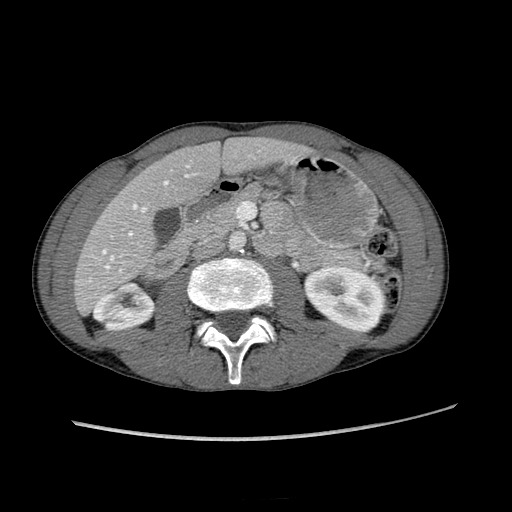 512x512 px | CT slice | Liver

The liver is at rect(76, 136, 300, 306). 2 kidney regions appear at rect(94, 284, 152, 329); rect(305, 266, 383, 330).